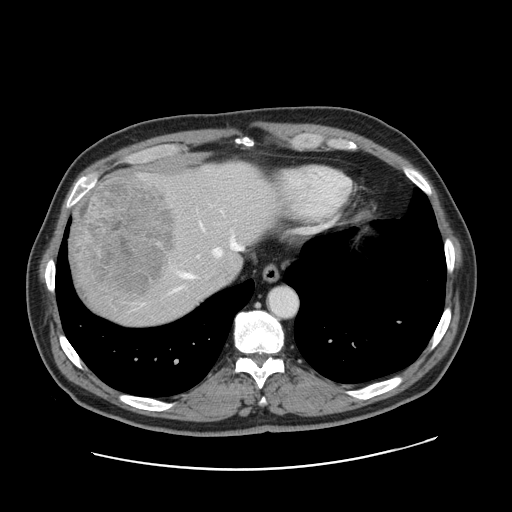

Abdomen, CT slice
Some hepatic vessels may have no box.
The liver tumor appears at 71, 171, 175, 296. 6 hepatic vessel regions are bounded by 240, 260, 241, 262; 231, 238, 243, 250; 135, 303, 142, 307; 171, 287, 180, 291; 213, 248, 221, 255; 200, 223, 203, 228.